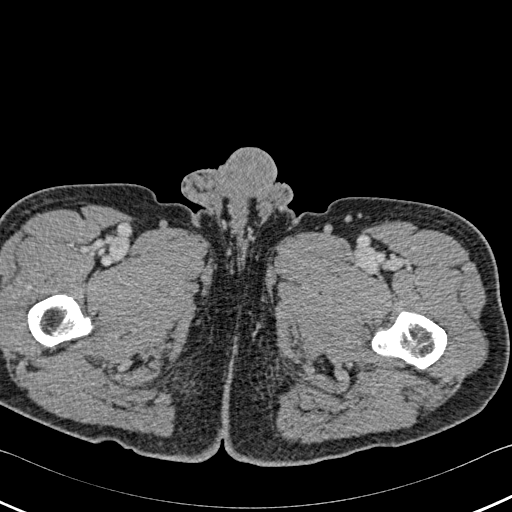

CT. <segmentation>
  <bone>region(372, 312, 446, 368); region(28, 295, 91, 346)</bone>
</segmentation>